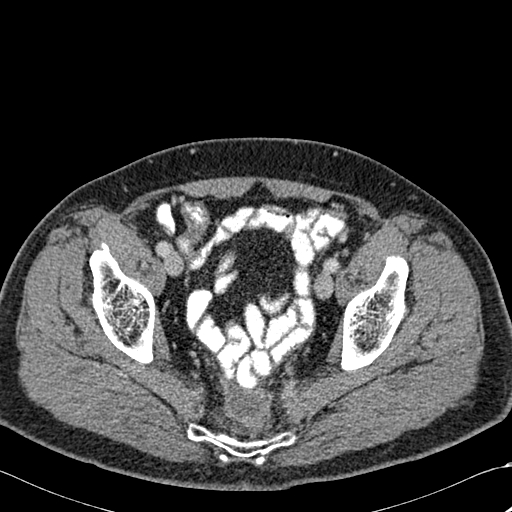
CT slice

<segmentation>
  <bone>[x1=188, y1=425, x2=292, y2=463], [x1=341, y1=256, x2=408, y2=370], [x1=90, y1=244, x2=154, y2=363]</bone>
</segmentation>